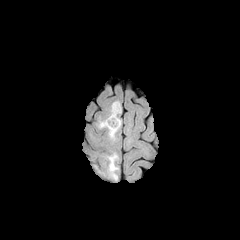
FLAIR MRI.
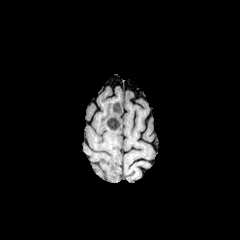
T1-weighted MR.
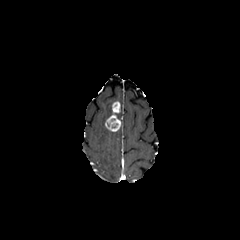
Post-contrast T1-weighted magnetic resonance of the same slice.
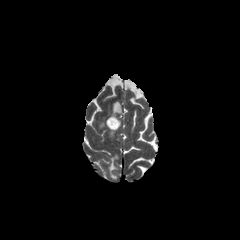
T2-weighted magnetic resonance.
edema:
  - <bbox>106, 154, 118, 171</bbox>
enhancing_tumor:
  - <bbox>105, 101, 121, 131</bbox>